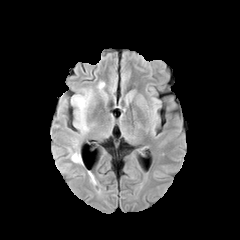
FLAIR MRI.
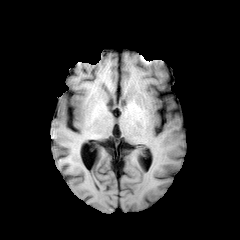
T1-weighted MR image.
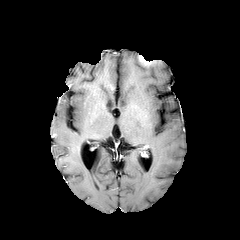
Post-contrast T1-weighted magnetic resonance of the same slice.
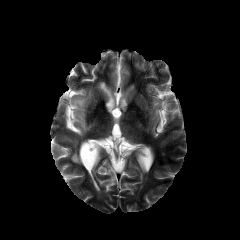
T2-weighted MR.
Brain
3 edema regions appear at 96:82:104:93, 66:144:82:163, 59:88:93:135.